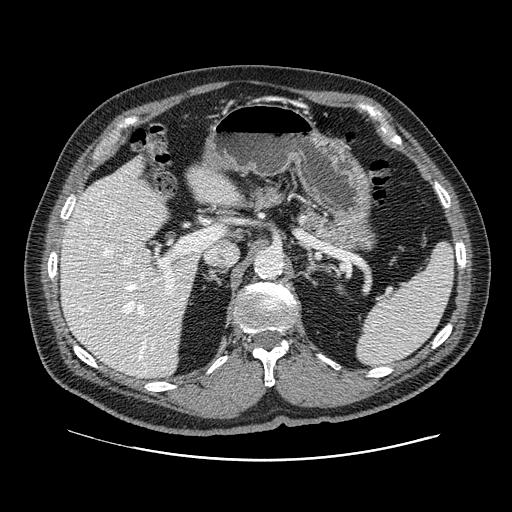

CT slice; 512x512 px
pancreas:
  - x1=244, y1=184, x2=288, y2=211
  - x1=294, y1=203, x2=378, y2=253